FLAIR MRI.
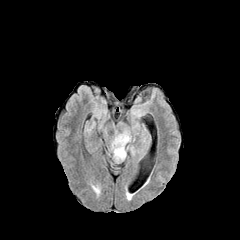
T1-weighted magnetic resonance.
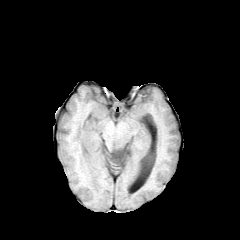
Post-contrast T1-weighted MR.
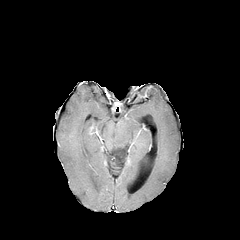
T2-weighted MR image.
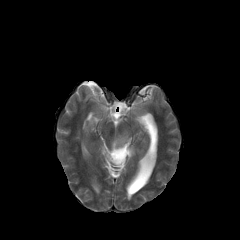
<segmentation>
  <edema>(108, 130, 144, 163)</edema>
</segmentation>